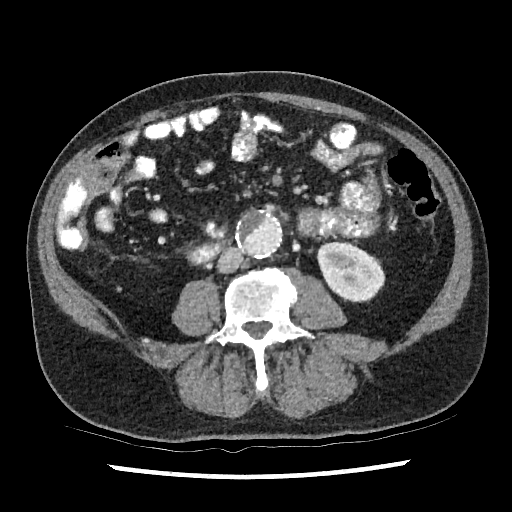
CT, Abdomen

Segmented structures:
* kidney: [320,244,384,301]